T2-weighted magnetic resonance.
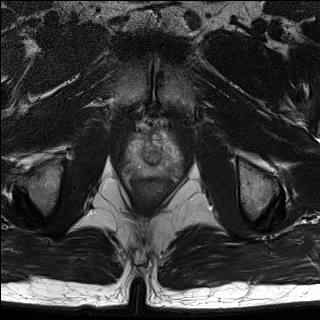
ADC MRI.
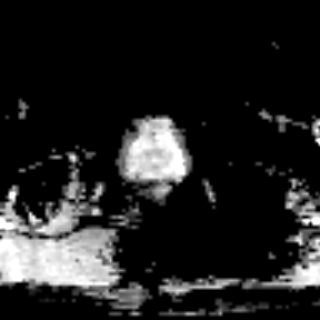
Prostate.
Prostate transition zone at [x1=141, y1=133, x2=163, y2=165].
Prostate peripheral zone at [x1=122, y1=134, x2=180, y2=176].